Abdomen. Slice 48/104. 512x512 px. Computed tomography. 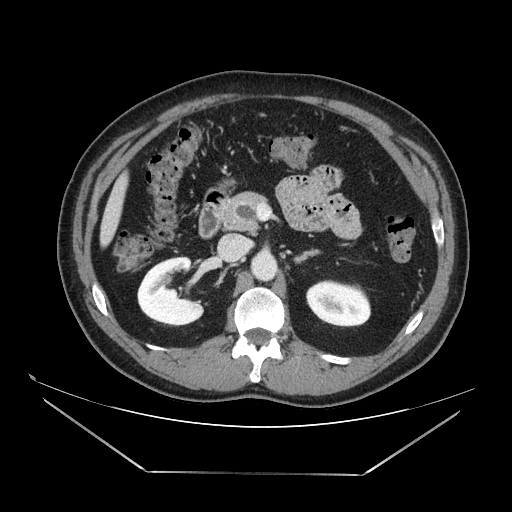
Pancreas = 220,192,264,232.